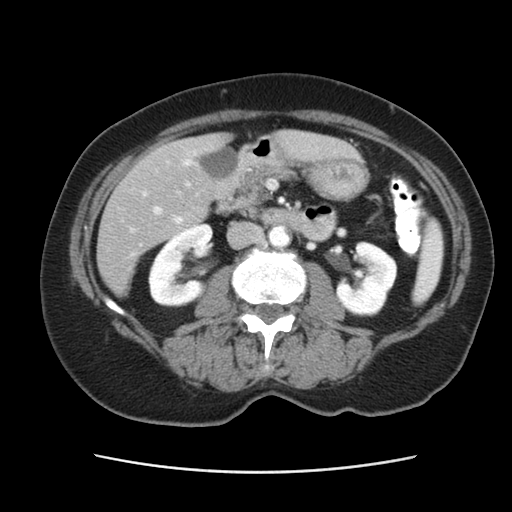
512x512 | CT image

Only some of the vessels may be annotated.
hepatic_vessel:
  - (left=131, top=228, right=134, bottom=231)
  - (left=132, top=253, right=135, bottom=255)
  - (left=184, top=160, right=192, bottom=165)
  - (left=143, top=192, right=146, bottom=196)
  - (left=178, top=192, right=180, bottom=194)
  - (left=186, top=182, right=189, bottom=185)
  - (left=154, top=208, right=160, bottom=213)
  - (left=175, top=217, right=181, bottom=223)